CT slice. Field of view 387x387 mm. 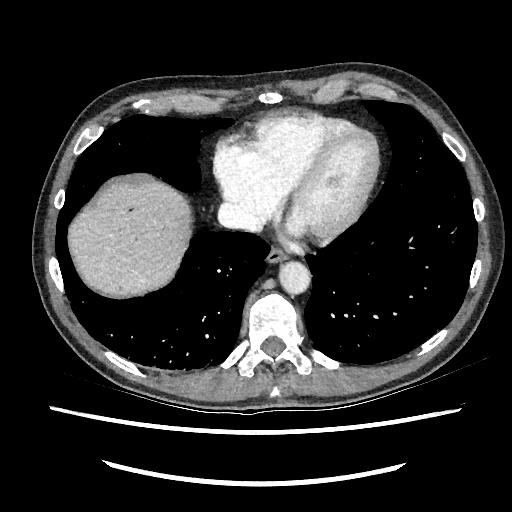 Liver — x1=69 y1=181 x2=188 y2=293.